MR; Hippocampus; Slice 7 of 38
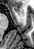

Anterior hippocampus: 14 7 19 12.